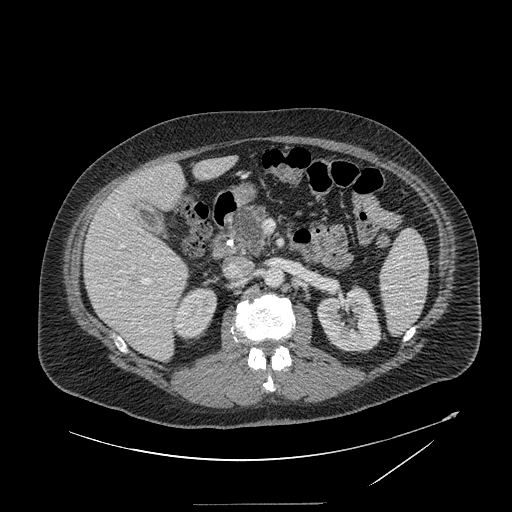
Abdomen; Computed tomography
pancreas:
  - l=233, t=205, r=266, b=256